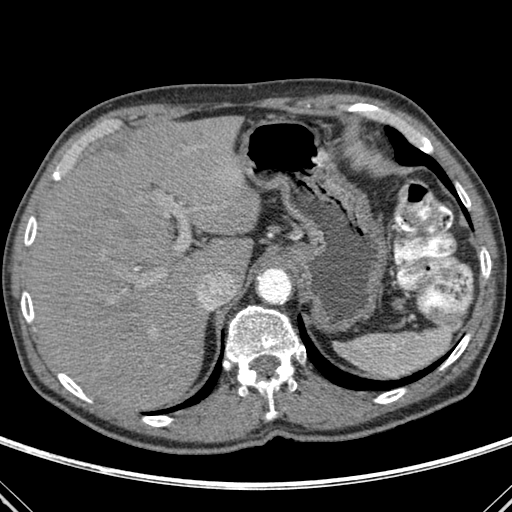

Image size 512x512, Computed tomography
The liver appears at box=[27, 116, 260, 410]. 3 lung regions are located at box=[385, 126, 471, 227]; box=[146, 345, 223, 414]; box=[298, 316, 452, 389]. 11 bone regions are bounded by box=[142, 416, 172, 426]; box=[58, 373, 90, 402]; box=[223, 306, 305, 419]; box=[414, 134, 432, 152]; box=[440, 334, 469, 369]; box=[480, 248, 491, 277]; box=[374, 388, 405, 403]; box=[456, 183, 470, 207]; box=[24, 217, 36, 245]; box=[21, 292, 33, 322]; box=[53, 172, 59, 180].